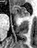 Medial temporal lobe, MR image
{"anterior_hippocampus": ["box=[12, 6, 28, 16]"]}